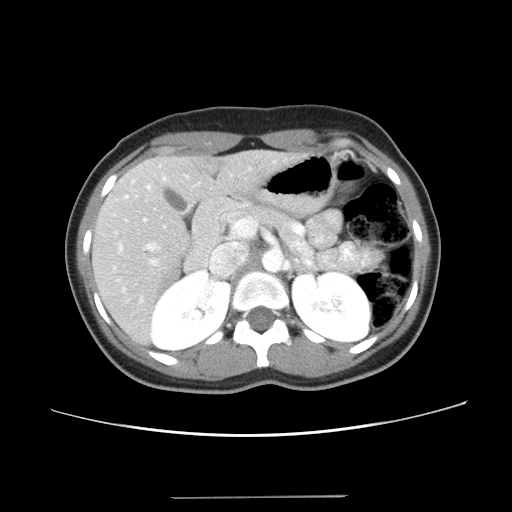

CT, Abdomen

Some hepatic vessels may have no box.
Segmented structures:
- hepatic vessel: [147, 244, 159, 250], [151, 259, 158, 264], [118, 280, 119, 281], [198, 183, 199, 184], [126, 220, 127, 221], [115, 267, 116, 269], [144, 219, 146, 221], [249, 168, 251, 169], [119, 245, 122, 250], [163, 226, 165, 227], [164, 177, 166, 180], [125, 195, 128, 198], [231, 175, 232, 176], [147, 186, 150, 189], [123, 288, 125, 292]
- liver tumor: [201, 161, 219, 173]